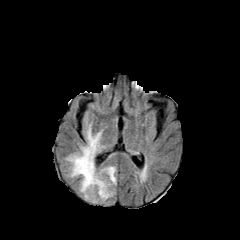
FLAIR MR image.
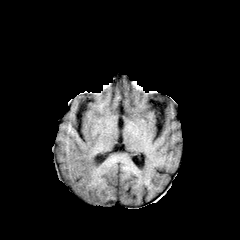
T1-weighted MR.
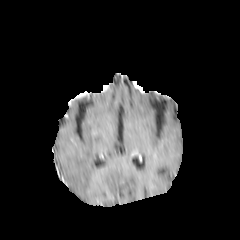
Post-contrast T1-weighted MRI.
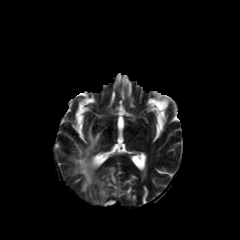
T2-weighted magnetic resonance.
240x240 px
The edema is at 67:124:116:203.